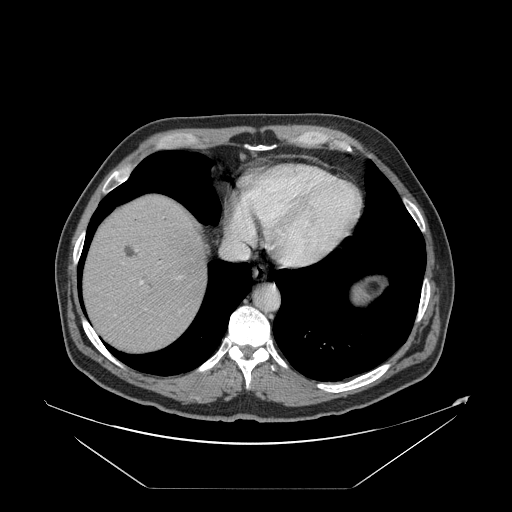
512x512 px; CT scan slice
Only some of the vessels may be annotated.
{"hepatic_vessel": ["bbox(140, 281, 142, 284)", "bbox(223, 229, 254, 258)", "bbox(178, 277, 181, 278)"]}